Slice 90 of 155. Head.
FLAIR MR.
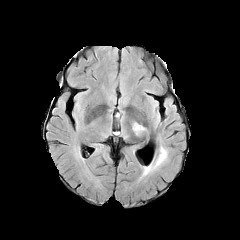
T1-weighted MRI.
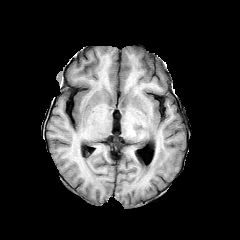
Post-contrast T1-weighted magnetic resonance.
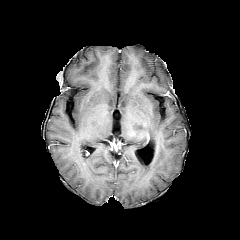
T2-weighted MR.
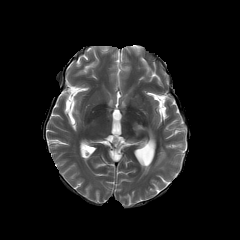
2 edema regions are located at [142,143,168,176], [133,123,146,134].